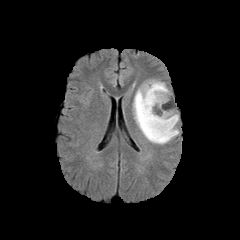
FLAIR MR.
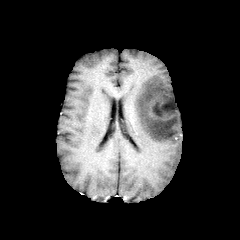
T1-weighted MRI of the same slice.
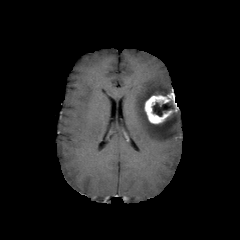
Same slice, post-contrast T1-weighted MR image.
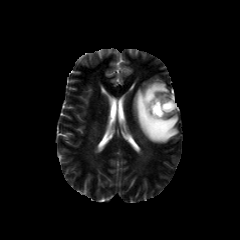
T2-weighted MR of the same slice.
Brain.
The non-enhancing tumor core is at (left=153, top=102, right=173, bottom=116). The enhancing tumor is located at (left=144, top=89, right=178, bottom=124). The edema is located at (left=133, top=78, right=179, bottom=144).